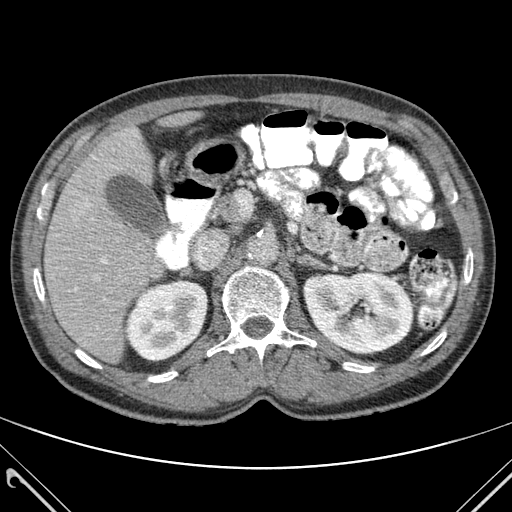 512x512 px; CT image

Kidney = [x1=127, y1=282, x2=206, y2=359], [x1=304, y1=273, x2=412, y2=352].
Bone = [x1=34, y1=268, x2=44, y2=300], [x1=207, y1=267, x2=316, y2=358], [x1=344, y1=362, x2=373, y2=372], [x1=422, y1=332, x2=445, y2=354], [x1=148, y1=371, x2=177, y2=382], [x1=464, y1=251, x2=472, y2=282], [x1=37, y1=205, x2=41, y2=221], [x1=76, y1=350, x2=101, y2=368].
Liver = [x1=163, y1=111, x2=198, y2=126], [x1=44, y1=127, x2=158, y2=362].